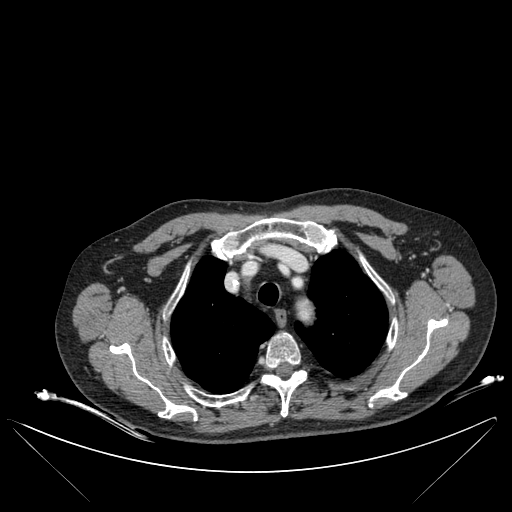 CT scan slice | Chest
Bone: (x1=110, y1=343, x2=197, y2=420), (x1=266, y1=333, x2=300, y2=367), (x1=261, y1=370, x2=306, y2=416), (x1=369, y1=319, x2=447, y2=406), (x1=169, y1=265, x2=188, y2=311), (x1=163, y1=338, x2=174, y2=364), (x1=387, y1=319, x2=397, y2=348), (x1=185, y1=386, x2=250, y2=407), (x1=360, y1=255, x2=389, y2=296), (x1=212, y1=218, x2=336, y2=259).
Lung: (x1=171, y1=256, x2=274, y2=393), (x1=258, y1=283, x2=278, y2=305), (x1=295, y1=250, x2=387, y2=377).